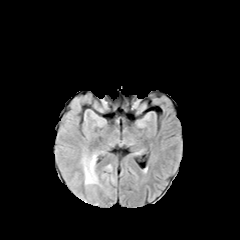
FLAIR magnetic resonance.
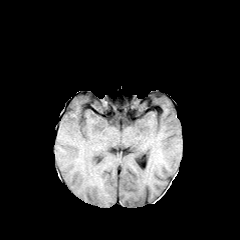
T1-weighted MR image.
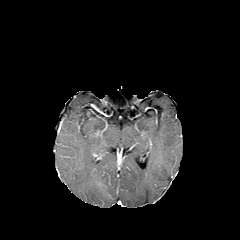
Post-contrast T1-weighted MR.
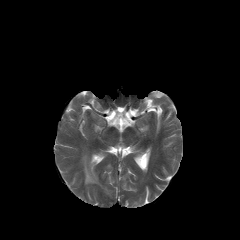
T2-weighted MR image.
edema:
  - 84,154,97,184